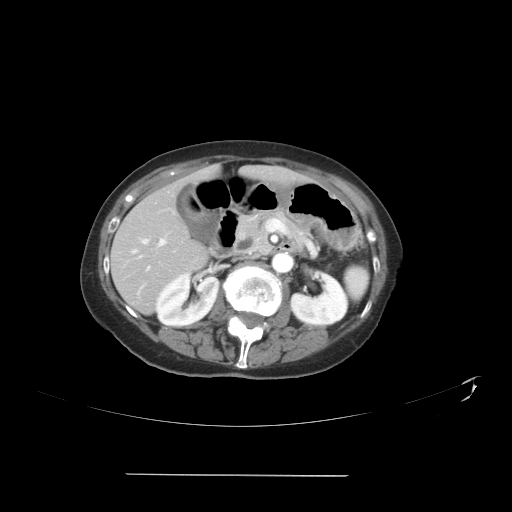

Abdomen; CT image

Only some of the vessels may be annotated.
Hepatic vessel: bounding box 132, 250, 136, 253; 139, 255, 142, 257; 158, 239, 165, 246; 142, 239, 148, 243; 147, 266, 149, 270.